FLAIR MR image.
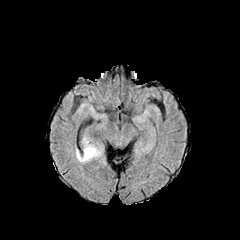
T1-weighted MR image.
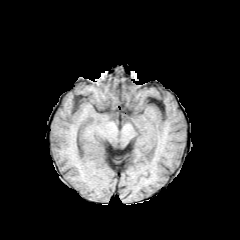
Post-contrast T1-weighted MRI.
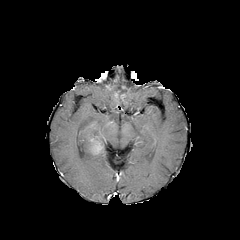
T2-weighted MR.
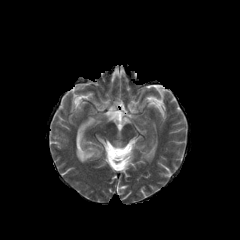
Brain.
The enhancing tumor is located at 90 143 102 154. The edema is at 76 137 102 162.